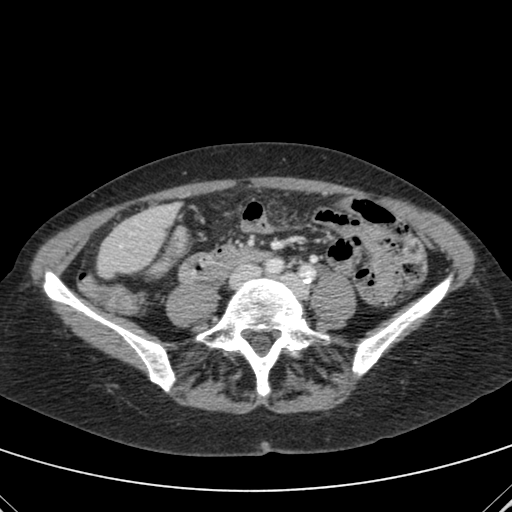

512x512, CT scan slice
Liver — (98, 203, 178, 273).